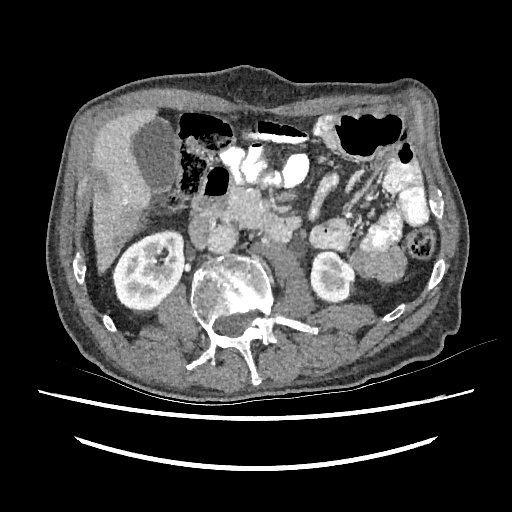
Abdomen, CT
• focal liver lesion: box(109, 204, 141, 250); box(96, 171, 109, 193)
• liver: box(92, 108, 156, 272)
• kidney: box(311, 252, 353, 301); box(114, 232, 183, 309)